Liver. CT slice. 512x512.

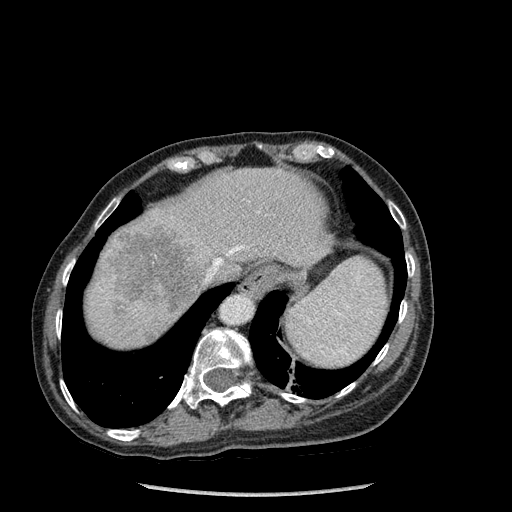
2 lung regions appear at (61, 192, 232, 427), (249, 167, 406, 398). 12 bone regions are bounded by (281, 393, 305, 402), (389, 202, 405, 228), (95, 198, 119, 228), (107, 430, 139, 440), (62, 259, 74, 285), (399, 300, 407, 322), (60, 380, 76, 410), (337, 383, 355, 397), (168, 328, 251, 408), (55, 310, 61, 338), (405, 253, 414, 276), (373, 344, 388, 364). 3 hepatic lesion regions are bounded by (144, 331, 154, 341), (106, 221, 204, 311), (112, 300, 126, 314). 2 liver regions appear at (84, 232, 210, 349), (123, 168, 327, 281).